Field of view 480x480 mm. CT image. Liver.

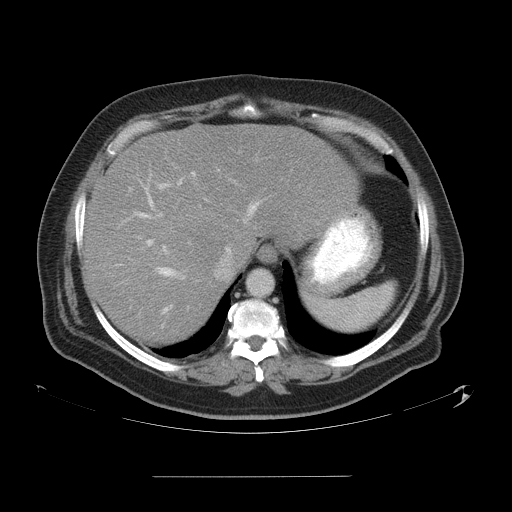 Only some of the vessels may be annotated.
• hepatic vessel (top 15 of 21): bbox(142, 184, 153, 209); bbox(243, 219, 246, 222); bbox(134, 212, 150, 217); bbox(147, 239, 153, 245); bbox(162, 305, 172, 312); bbox(177, 179, 181, 184); bbox(158, 183, 167, 188); bbox(247, 202, 260, 216); bbox(181, 275, 184, 278); bbox(191, 172, 195, 176); bbox(163, 246, 166, 253); bbox(225, 247, 229, 252); bbox(115, 264, 119, 266); bbox(156, 267, 177, 276); bbox(157, 213, 162, 216)